FLAIR MR.
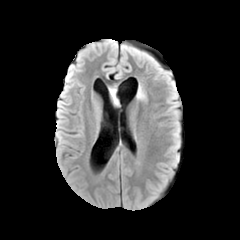
T1-weighted MR.
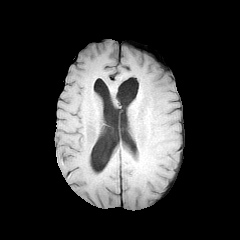
Post-contrast T1-weighted MRI.
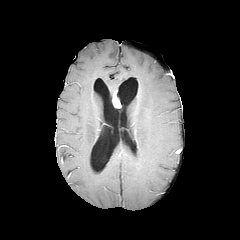
T2-weighted MR image.
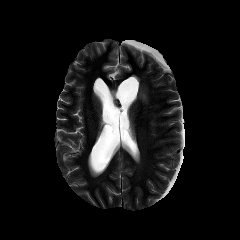
Brain.
Enhancing tumor: l=112, t=90, r=119, b=107.
Edema: l=136, t=86, r=145, b=99.